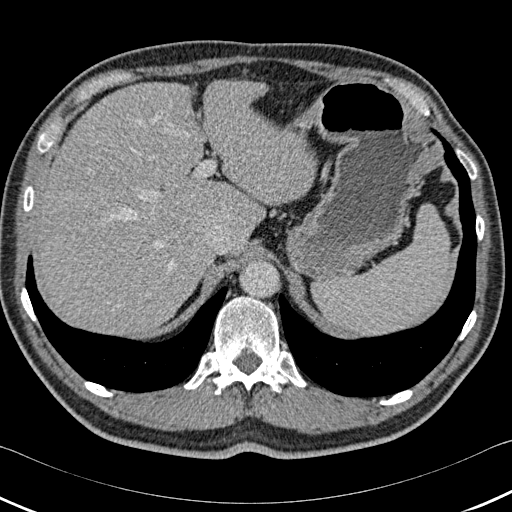

Abdomen. 512x512 px. Computed tomography.
lung:
  - box(278, 128, 477, 398)
  - box(25, 255, 227, 392)
bone:
  - box(459, 311, 476, 340)
  - box(456, 149, 476, 179)
  - box(84, 382, 112, 396)
  - box(21, 288, 35, 320)
  - box(23, 186, 33, 211)
  - box(37, 133, 53, 152)
  - box(184, 297, 306, 394)
  - box(476, 215, 484, 239)
  - box(380, 390, 412, 404)
liver:
  - box(41, 80, 315, 335)